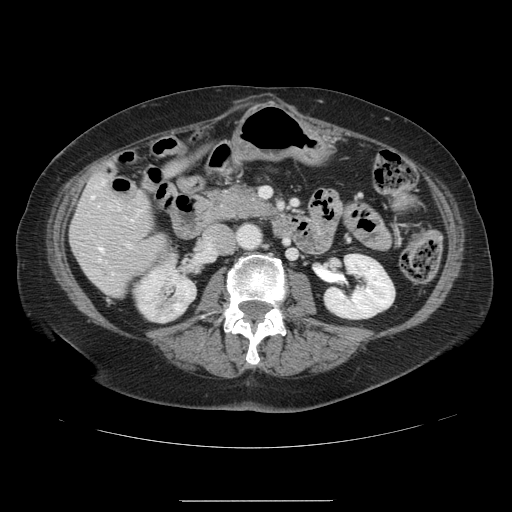
CT slice, Liver
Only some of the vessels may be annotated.
{
  "hepatic_vessel": [
    "x1=126 y1=244 x2=130 y2=246",
    "x1=109 y1=205 x2=111 y2=206",
    "x1=102 y1=179 x2=105 y2=183",
    "x1=91 y1=195 x2=93 y2=197",
    "x1=98 y1=205 x2=99 y2=207",
    "x1=112 y1=203 x2=118 y2=209",
    "x1=98 y1=247 x2=102 y2=250"
  ]
}